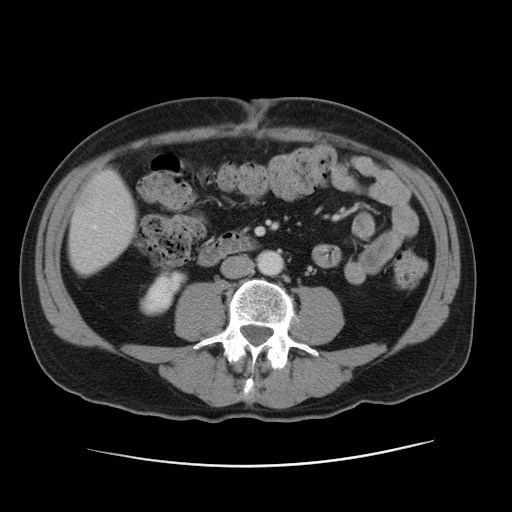 Image size 512x512, Liver, CT image

<segmentation>
  <kidney>l=144, t=273, r=182, b=311</kidney>
  <liver>l=68, t=173, r=137, b=273</liver>
  <focal_liver_lesion>l=78, t=194, r=91, b=206</focal_liver_lesion>
</segmentation>